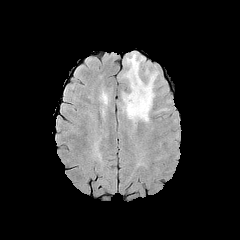
FLAIR MR.
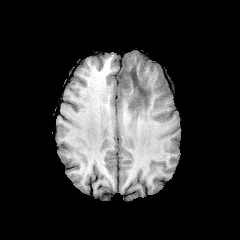
T1-weighted MRI.
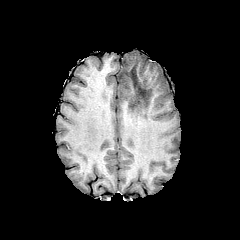
Same slice, post-contrast T1-weighted MR image.
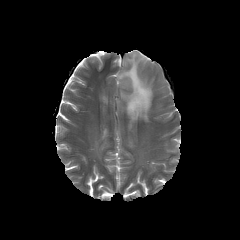
T2-weighted MRI.
Head
Segmented structures:
• non-enhancing tumor core: [x1=131, y1=70, x2=146, y2=97]
• edema: [x1=121, y1=51, x2=156, y2=122]